FLAIR MR.
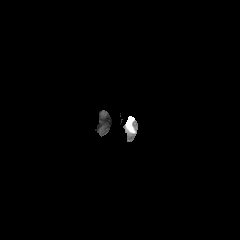
T1-weighted MRI.
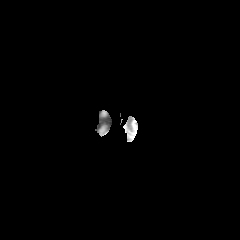
Post-contrast T1-weighted MR.
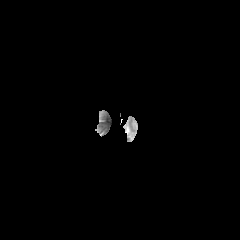
T2-weighted MR.
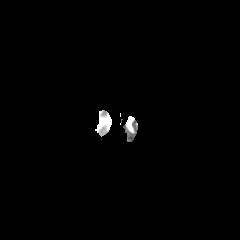
Image size 240x240 | Brain
edema:
  - left=125, top=116, right=136, bottom=134